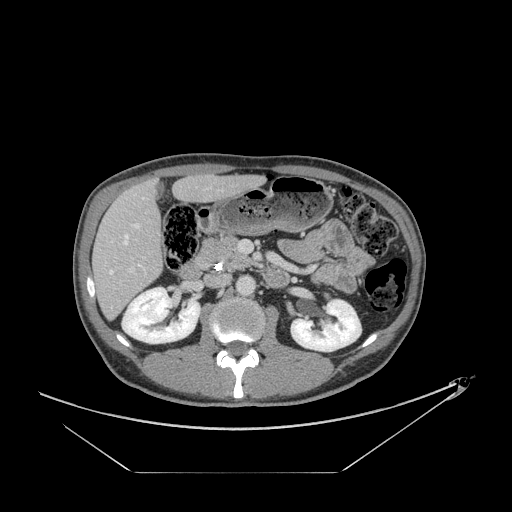 Image size 512x512; CT image; Abdomen

{
  "pancreas": [
    "box=[198, 237, 236, 261]"
  ]
}